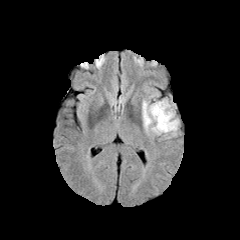
FLAIR magnetic resonance.
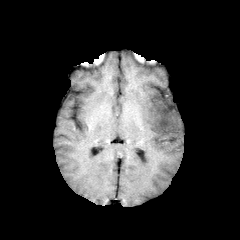
T1-weighted MR.
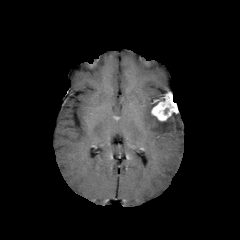
Same slice, post-contrast T1-weighted MR.
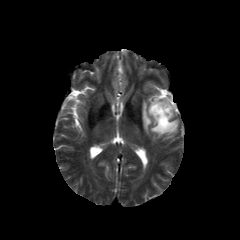
T2-weighted MRI of the same slice.
{
  "enhancing_tumor": [
    "rect(150, 93, 178, 121)"
  ],
  "edema": [
    "rect(142, 93, 179, 138)"
  ]
}